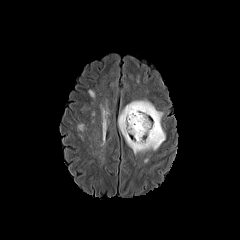
FLAIR MR.
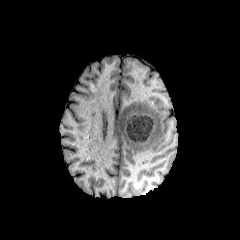
T1-weighted MR image of the same slice.
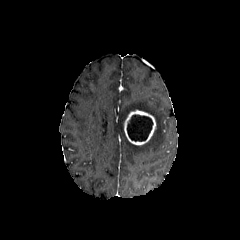
Post-contrast T1-weighted MRI.
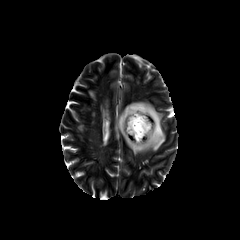
Same slice, T2-weighted magnetic resonance.
Edema = bbox(119, 101, 164, 154); bbox(78, 124, 86, 132).
Enhancing tumor = bbox(123, 110, 156, 145).
Non-enhancing tumor core = bbox(127, 115, 152, 141).